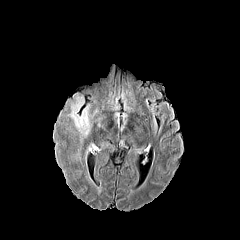
FLAIR MRI.
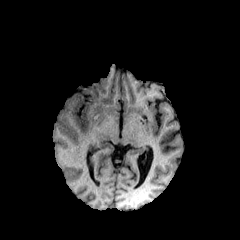
T1-weighted MR image.
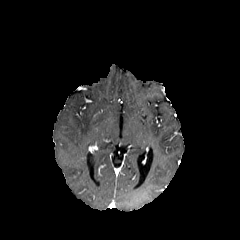
Post-contrast T1-weighted MRI.
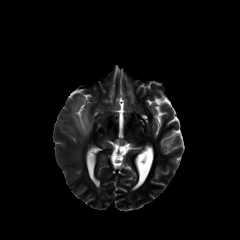
T2-weighted magnetic resonance.
Head. 240x240 px.
edema: x1=74, y1=99, x2=89, y2=128